CT scan slice | Slice 140/171 | Abdomen 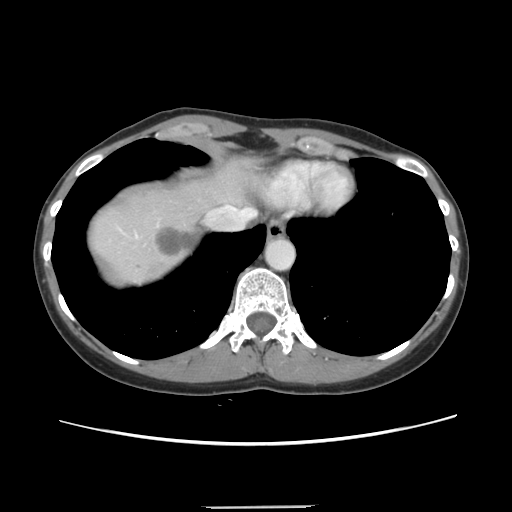 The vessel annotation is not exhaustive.
The hepatic vessel appears at box=[135, 234, 135, 237]. The liver tumor lies within box=[155, 227, 196, 256].